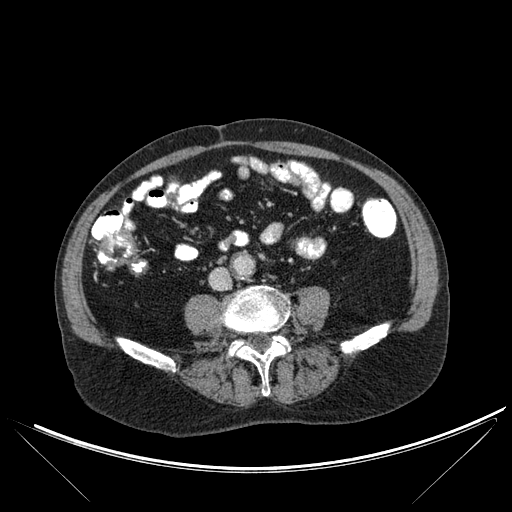
CT scan slice; 512x512 px
Bone: 117:338:175:370, 228:336:289:395, 223:286:289:332, 341:324:388:352.